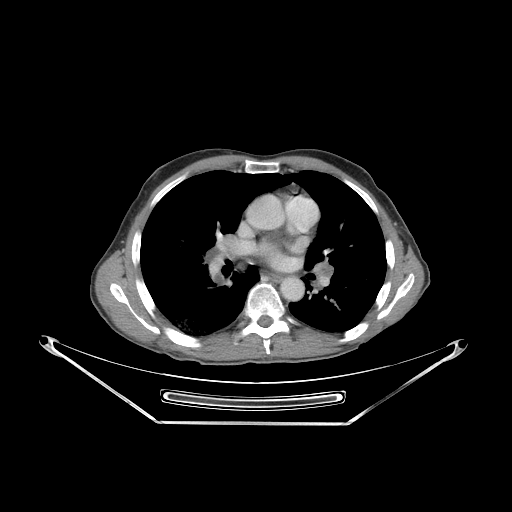
512x512 px | CT
Annotated regions:
* lung: x1=140, y1=170, x2=386, y2=335
* bone: x1=341, y1=323, x2=367, y2=341; x1=386, y1=241, x2=394, y2=268; x1=110, y1=267, x2=205, y2=346; x1=246, y1=160, x2=277, y2=173; x1=242, y1=283, x2=288, y2=353; x1=132, y1=232, x2=140, y2=264; x1=376, y1=274, x2=413, y2=318; x1=152, y1=179, x2=179, y2=204; x1=347, y1=182, x2=376, y2=211